Liver; CT image 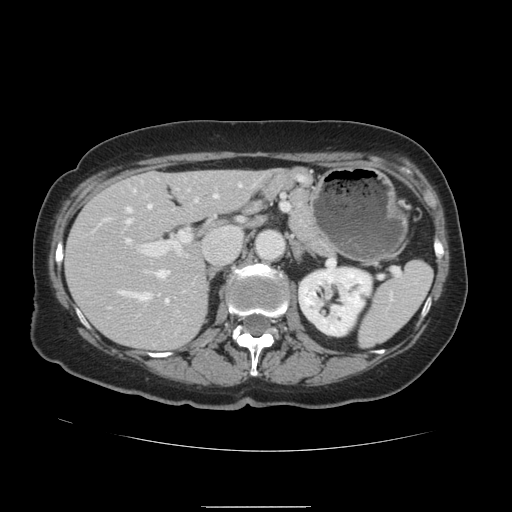 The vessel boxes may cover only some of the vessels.
hepatic_vessel:
  - 147:205:150:208
  - 213:194:216:197
  - 117:291:148:301
  - 165:299:167:303
  - 133:189:134:191
  - 142:243:156:255
  - 155:270:168:277
  - 195:199:197:201
  - 238:184:240:186
  - 125:239:129:242
  - 124:208:130:211
  - 175:248:180:251
  - 125:220:129:223